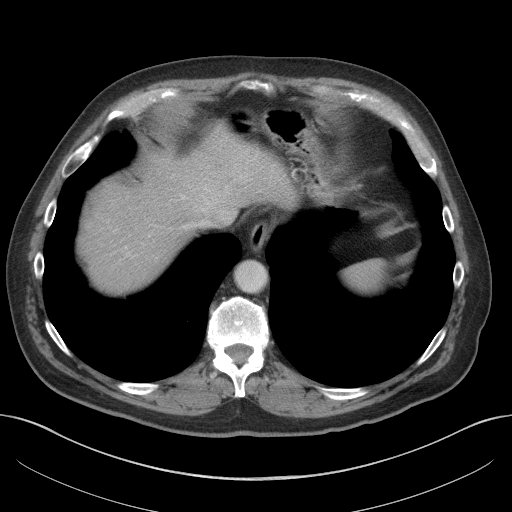
Computed tomography | Liver
liver: region(82, 114, 271, 290)